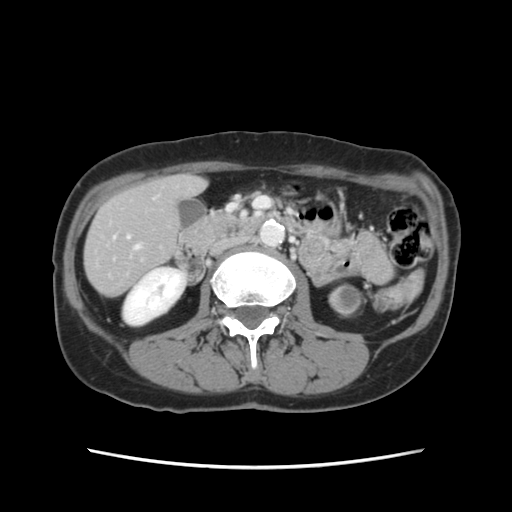 Liver. CT scan slice. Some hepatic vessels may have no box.
Hepatic vessel: l=135, t=245, r=139, b=248; l=127, t=236, r=129, b=238.